240x240 px | Head | Field of view 240x240 mm
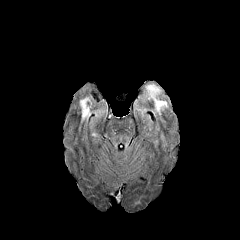
FLAIR magnetic resonance.
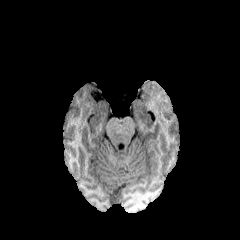
T1-weighted MR image of the same slice.
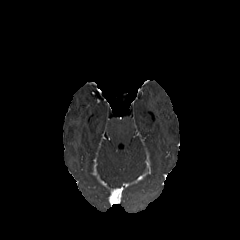
Same slice, post-contrast T1-weighted MRI.
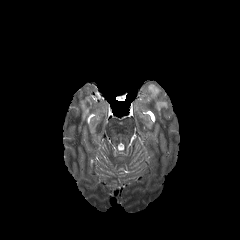
T2-weighted magnetic resonance of the same slice.
2 edema regions are located at (x1=146, y1=85, x2=167, y2=114), (x1=80, y1=97, x2=91, y2=122).